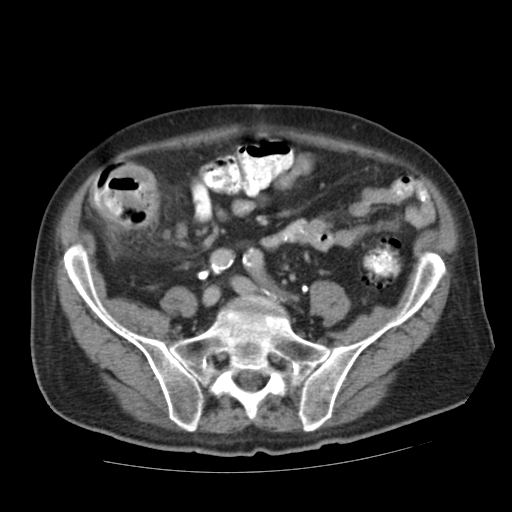
Image size 512x512; CT
colon tumor: 88,188,113,217; 114,166,155,187; 119,193,142,208